FLAIR MR image.
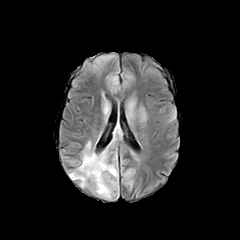
T1-weighted magnetic resonance.
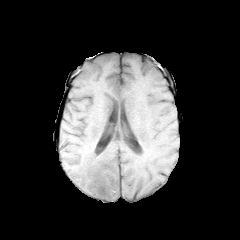
Post-contrast T1-weighted magnetic resonance.
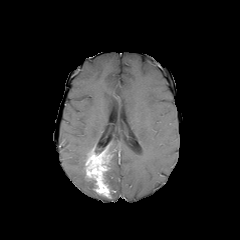
T2-weighted magnetic resonance.
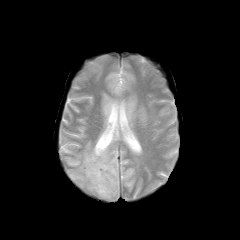
Head, Image size 240x240
Non-enhancing tumor core = 104, 171, 111, 189.
Edema = 69, 141, 93, 191; 108, 124, 122, 148; 107, 149, 119, 196.
Enhancing tumor = 85, 150, 111, 197.